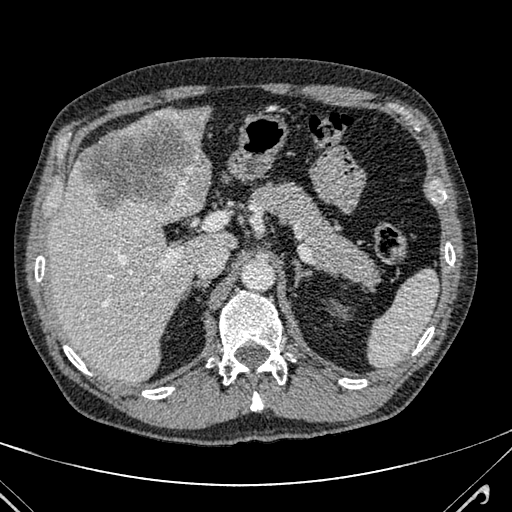 CT scan slice
3 liver regions are bounded by (left=110, top=114, right=152, bottom=135), (left=48, top=140, right=235, bottom=382), (left=158, top=106, right=209, bottom=149). The liver lesion is bounded by (left=79, top=112, right=209, bottom=209).